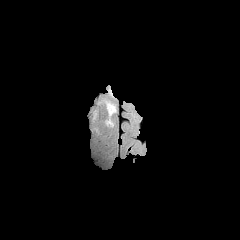
FLAIR MRI.
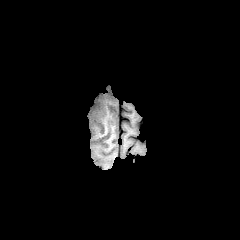
Same slice, T1-weighted MRI.
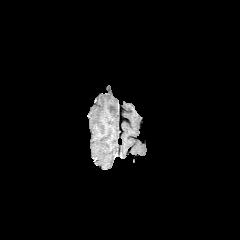
Post-contrast T1-weighted MRI of the same slice.
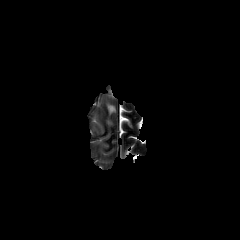
T2-weighted MR.
Head
The edema is at {"x1": 105, "y1": 100, "x2": 116, "y2": 126}.